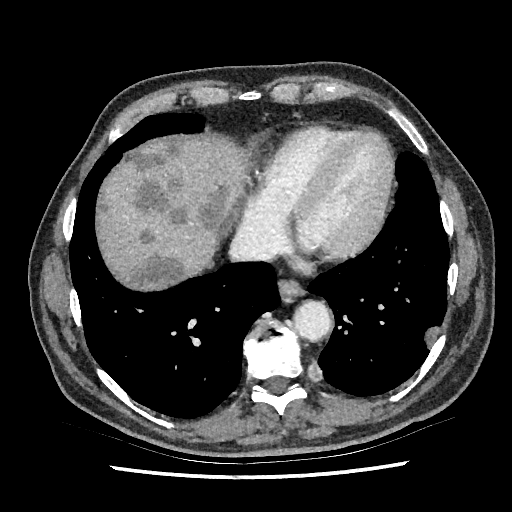
Abdomen. Computed tomography.

<segmentation>
  <liver>{"x1": 136, "y1": 139, "x2": 167, "y2": 154}, {"x1": 98, "y1": 139, "x2": 248, "y2": 283}</liver>
  <focal_liver_lesion>{"x1": 167, "y1": 175, "x2": 182, "y2": 190}, {"x1": 196, "y1": 180, "x2": 237, "y2": 232}, {"x1": 140, "y1": 226, "x2": 154, "y2": 245}, {"x1": 123, "y1": 251, "x2": 185, "y2": 289}, {"x1": 121, "y1": 139, "x2": 191, "y2": 172}, {"x1": 98, "y1": 202, "x2": 109, "y2": 214}, {"x1": 135, "y1": 177, "x2": 188, "y2": 225}</focal_liver_lesion>
</segmentation>